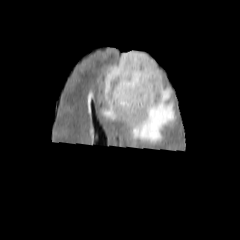
FLAIR MRI.
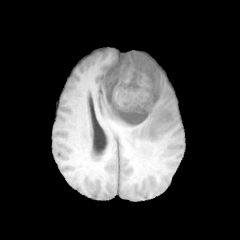
T1-weighted MR of the same slice.
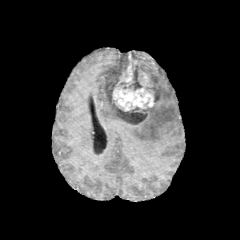
Post-contrast T1-weighted magnetic resonance.
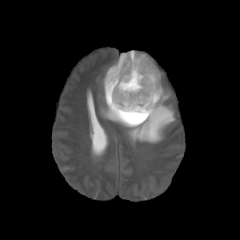
T2-weighted MR of the same slice.
Head; 240x240
Annotated regions:
* enhancing tumor: <box>112,62,154,111</box>
* edema: <box>155,62,162,85</box>, <box>100,87,175,146</box>
* non-enhancing tumor core: <box>105,96,151,124</box>, <box>103,51,162,103</box>